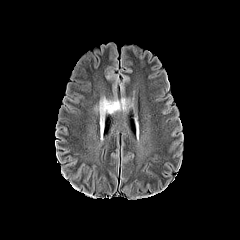
FLAIR MR.
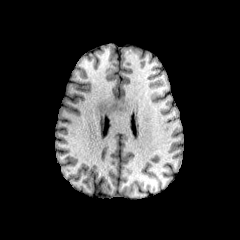
T1-weighted magnetic resonance.
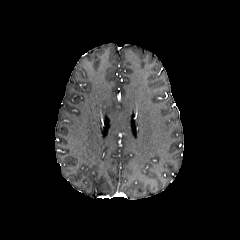
Post-contrast T1-weighted magnetic resonance.
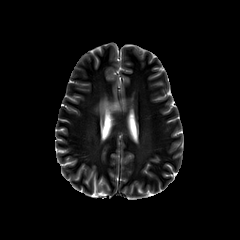
T2-weighted MR image.
Brain
The edema is bounded by bbox(95, 97, 133, 142).